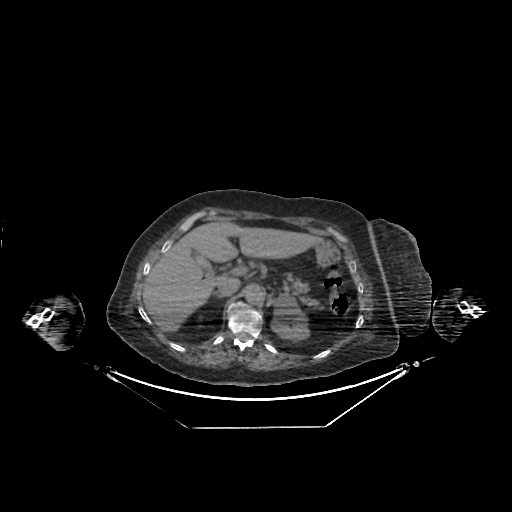
CT slice | Abdomen | Image size 512x512
The liver is bounded by 142, 220, 323, 333. The kidney is at 271, 295, 309, 342.